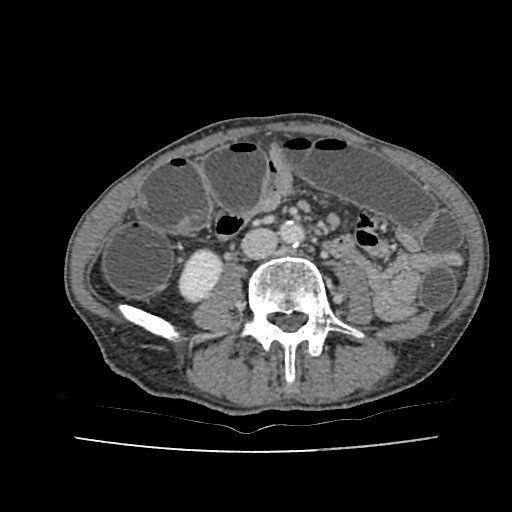

CT slice.

The kidney is located at x1=180 y1=251 x2=220 y2=299.